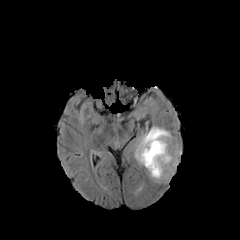
FLAIR magnetic resonance.
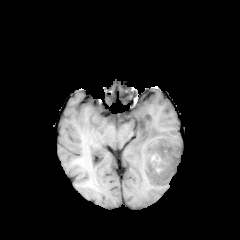
T1-weighted MR of the same slice.
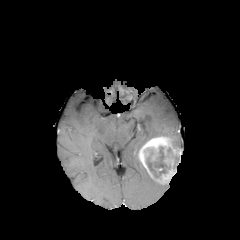
Post-contrast T1-weighted MR.
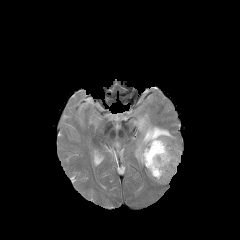
T2-weighted MR image.
Image size 240x240, Brain
Edema at 130 121 181 166.
Enhancing tumor at 138 136 182 178, 156 168 175 184.
Non-enhancing tumor core at 146 146 179 179.